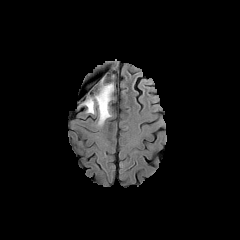
FLAIR MRI.
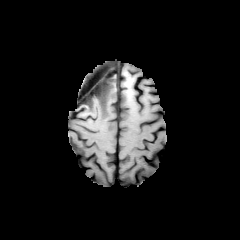
T1-weighted MR.
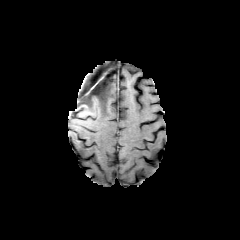
Post-contrast T1-weighted MR image of the same slice.
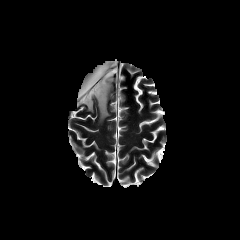
Same slice, T2-weighted magnetic resonance.
Brain.
The edema is bounded by 79:77:113:125.